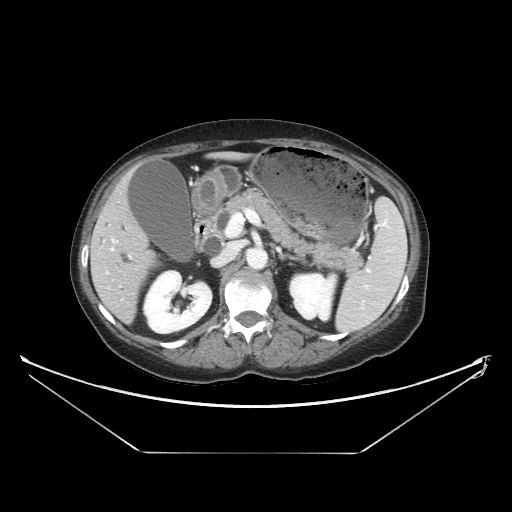
CT image; Abdomen

The pancreas is at x1=213, y1=190, x2=362, y2=270.